Image size 240x240
FLAIR MRI.
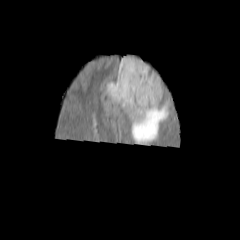
T1-weighted MRI.
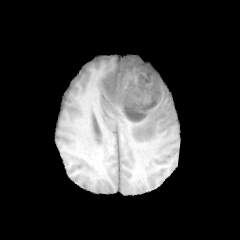
Post-contrast T1-weighted MR image.
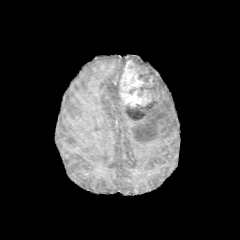
T2-weighted magnetic resonance.
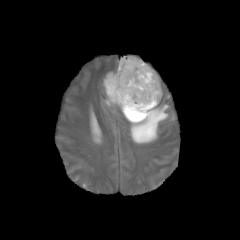
<segmentation>
  <non-enhancing_tumor_core>left=109, top=86, right=121, bottom=100; left=124, top=58, right=161, bottom=119</non-enhancing_tumor_core>
  <edema>left=102, top=55, right=141, bottom=105; left=122, top=88, right=168, bottom=142</edema>
  <enhancing_tumor>left=118, top=59, right=153, bottom=108</enhancing_tumor>
</segmentation>